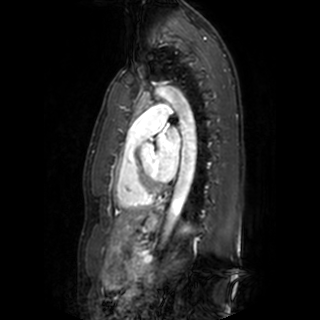

Magnetic resonance, Image size 320x320, Cardiac
The left atrium is located at (left=156, top=129, right=179, bottom=180).